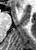
Hippocampus; MRI slice

{"anterior_hippocampus": ["(15, 7, 20, 11)"]}